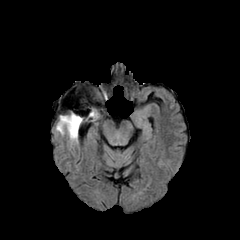
FLAIR MR image.
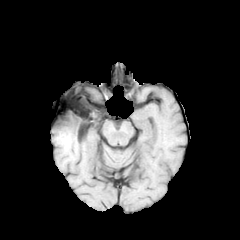
Same slice, T1-weighted MR image.
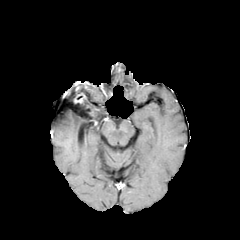
Same slice, post-contrast T1-weighted MR.
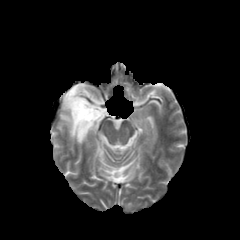
T2-weighted MR image.
240x240 px | Head
The edema is at x1=56, y1=114, x2=86, y2=145. The non-enhancing tumor core is bounded by x1=68, y1=107, x2=101, y2=125.